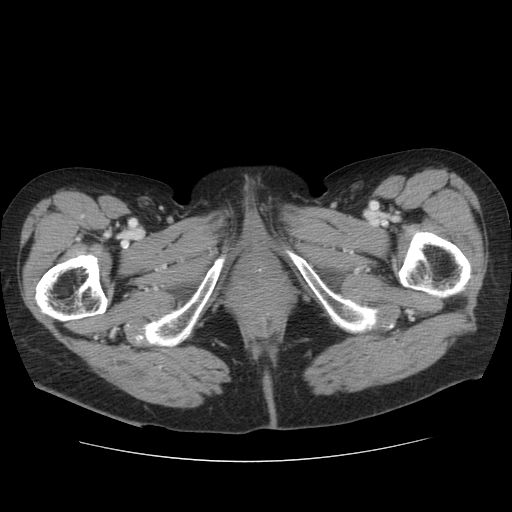 CT
4 bone regions are bounded by region(131, 255, 225, 350); region(399, 229, 476, 302); region(283, 248, 388, 333); region(31, 251, 107, 324).